Liver. CT image.

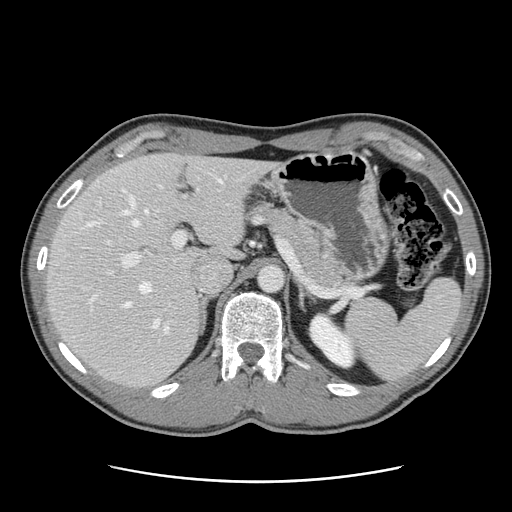

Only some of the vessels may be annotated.
Annotated regions:
- hepatic vessel (largest 15 of 17): x1=145 y1=210 x2=147 y2=213, x1=122 y1=302 x2=130 y2=306, x1=140 y1=282 x2=150 y2=292, x1=122 y1=189 x2=125 y2=191, x1=218 y1=179 x2=222 y2=182, x1=172 y1=231 x2=185 y2=246, x1=89 y1=295 x2=95 y2=302, x1=164 y1=324 x2=167 y2=333, x1=129 y1=196 x2=134 y2=207, x1=86 y1=221 x2=99 y2=225, x1=122 y1=253 x2=140 y2=266, x1=106 y1=240 x2=110 y2=243, x1=122 y1=210 x2=129 y2=214, x1=152 y1=319 x2=158 y2=327, x1=132 y1=220 x2=138 y2=226